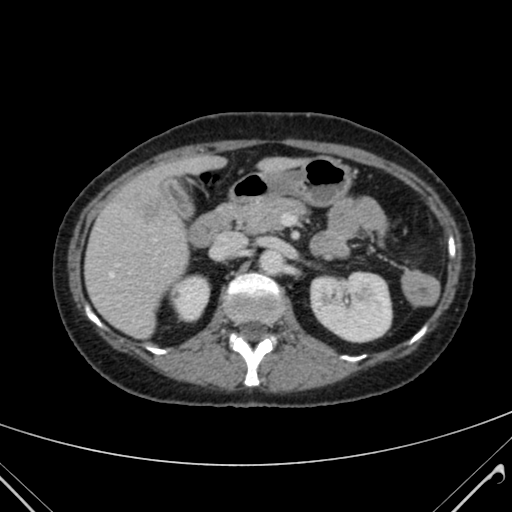 CT. Abdomen. The hepatic lesion appears at region(133, 192, 165, 224). 3 liver regions appear at region(265, 161, 278, 169); region(192, 154, 221, 169); region(83, 164, 186, 337). 2 kidney regions appear at region(177, 278, 206, 318); region(312, 273, 390, 340).